Image size 512x512 | CT image | Head | Field of view 700x700 mm
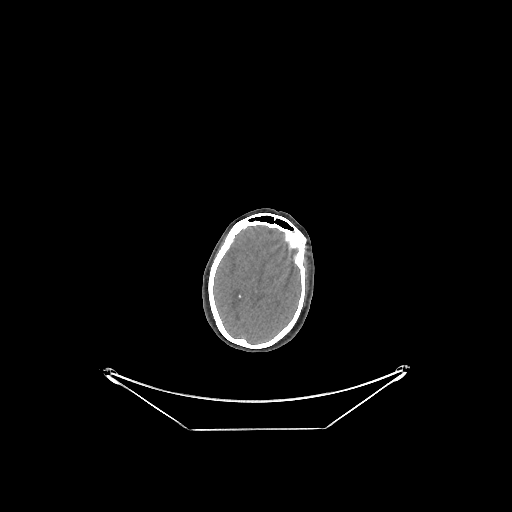

The brain appears at box(213, 225, 301, 344).